Liver. Slice 22/144. 512x512 px. CT image.

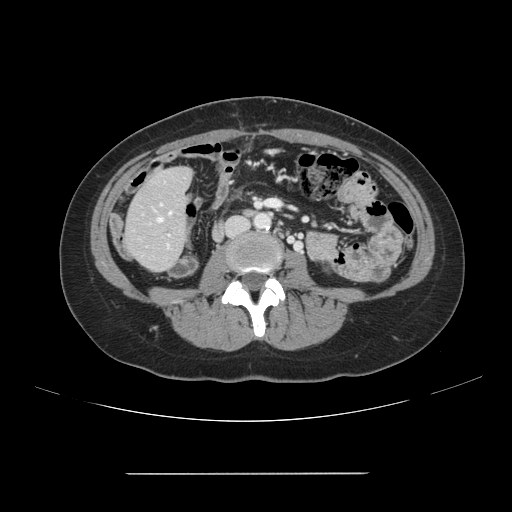
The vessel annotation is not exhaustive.
The hepatic vessel appears at (158,217,162,221).